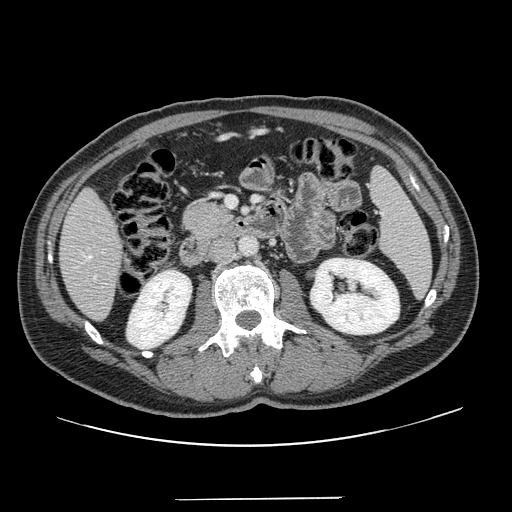
CT image

* pancreatic tumor: <bbox>183, 201, 225, 240</bbox>
* pancreas: <bbox>178, 199, 236, 250</bbox>